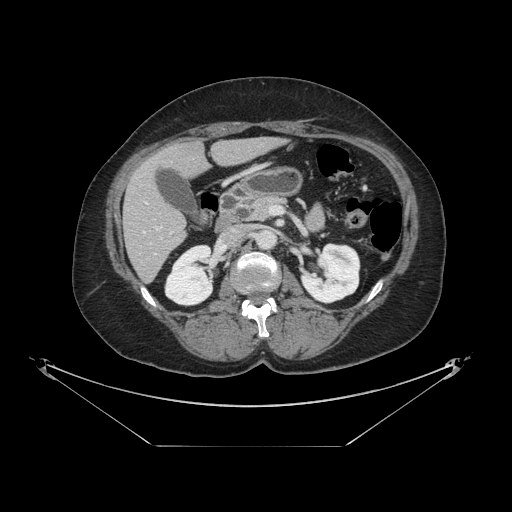

CT scan slice; 512x512
Pancreas: bounding box 249, 196, 286, 221.